MR image. Field of view 39x41 mm. 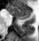
Anterior hippocampus — 12, 6, 31, 18.
Posterior hippocampus — 19, 19, 25, 19.